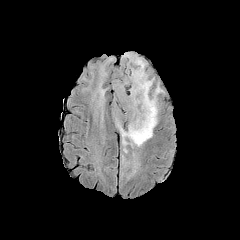
FLAIR MR.
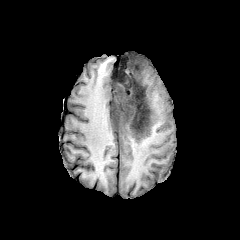
T1-weighted magnetic resonance.
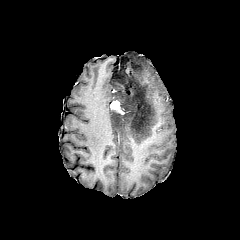
Post-contrast T1-weighted MRI.
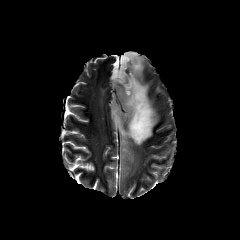
Same slice, T2-weighted MRI.
Head
Enhancing tumor at (112, 101, 123, 114).
Edema at (116, 52, 162, 171).
Non-enhancing tumor core at (118, 74, 151, 135), (112, 111, 121, 127).